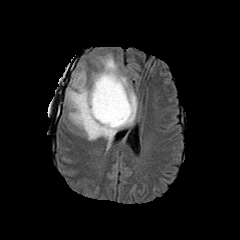
FLAIR MR image.
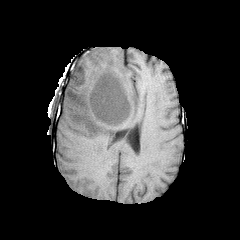
T1-weighted MR.
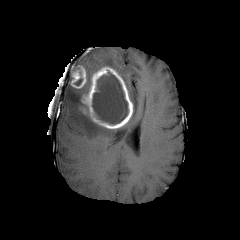
Post-contrast T1-weighted MR image.
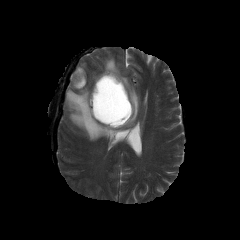
T2-weighted MRI.
Head.
Edema = 64, 53, 138, 150.
Enhancing tumor = 71, 64, 86, 88; 80, 67, 132, 128.
Non-enhancing tumor core = 92, 74, 128, 124.